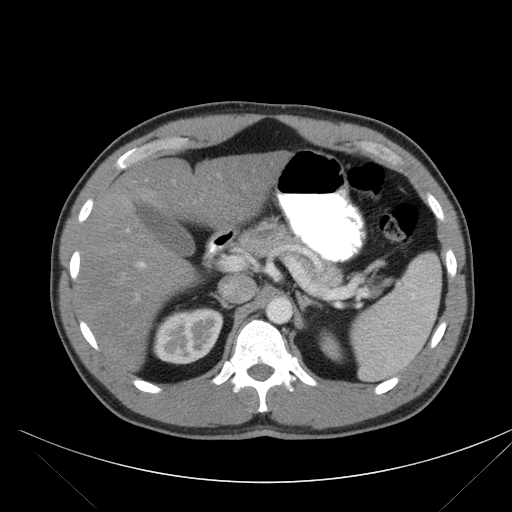
512x512; CT slice
Pancreas at [232, 217, 344, 291].